FLAIR MR.
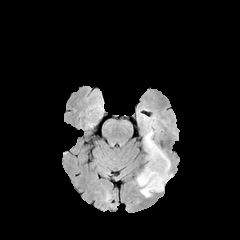
T1-weighted MRI.
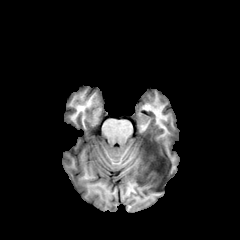
Post-contrast T1-weighted MR image.
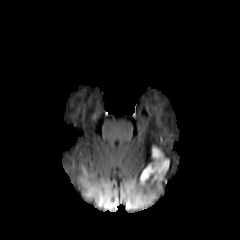
T2-weighted MR.
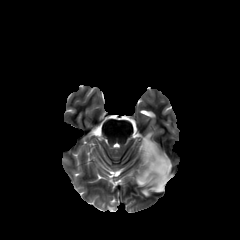
Edema: bounding box [166, 161, 173, 181], [135, 170, 165, 196], [142, 129, 159, 167].
Enhancing tumor: bounding box [139, 147, 169, 185].